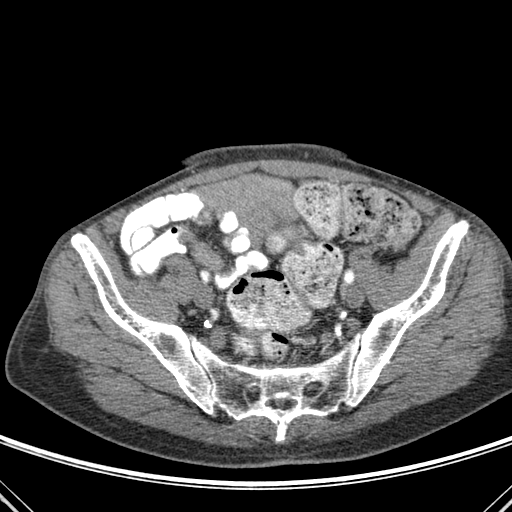
CT slice.

{"bone": ["left=71, top=220, right=468, bottom=441"]}